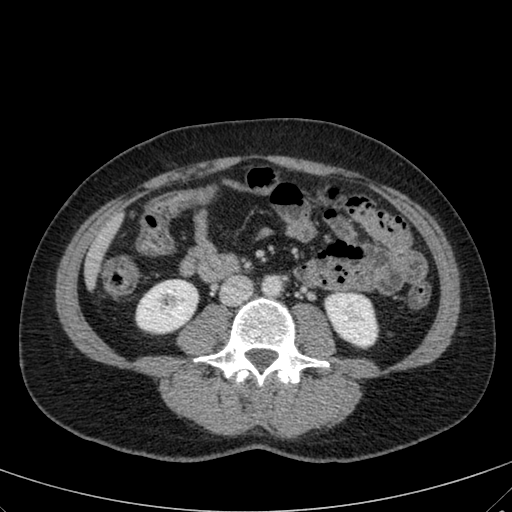 Computed tomography | 512x512 px
2 kidney regions appear at x1=326 y1=293 x2=376 y2=345, x1=137 y1=280 x2=196 y2=332. The liver lies within x1=85 y1=216 x2=119 y2=289.